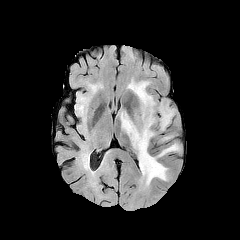
FLAIR magnetic resonance.
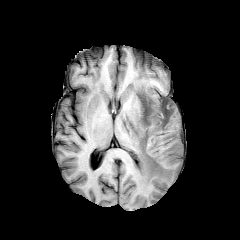
T1-weighted MRI of the same slice.
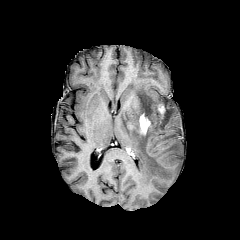
Post-contrast T1-weighted MR image.
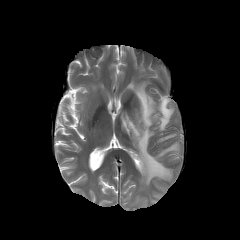
T2-weighted MR.
Image size 240x240; Head
Annotated regions:
- enhancing tumor: region(139, 114, 150, 133)
- non-enhancing tumor core: region(160, 105, 171, 126); region(142, 100, 152, 123); region(126, 121, 149, 137)
- edema: region(158, 135, 174, 141); region(120, 80, 179, 185)